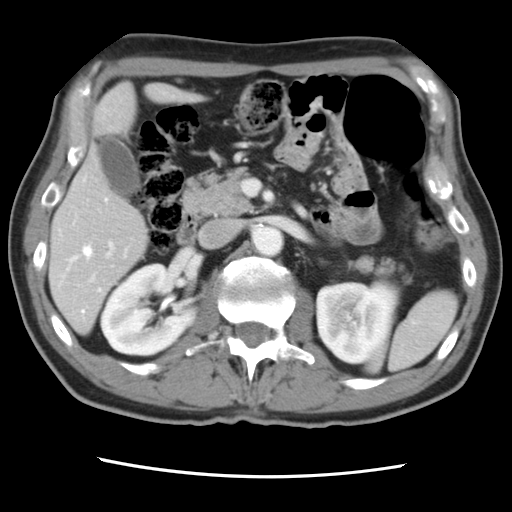

Liver | CT scan slice | 512x512
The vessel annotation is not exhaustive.
hepatic vessel: {"x1": 107, "y1": 242, "x2": 113, "y2": 255}, {"x1": 83, "y1": 246, "x2": 91, "y2": 256}, {"x1": 82, "y1": 310, "x2": 84, "y2": 311}, {"x1": 70, "y1": 256, "x2": 76, "y2": 261}, {"x1": 99, "y1": 288, "x2": 100, "y2": 290}, {"x1": 124, "y1": 251, "x2": 126, "y2": 256}, {"x1": 106, "y1": 198, "x2": 107, "y2": 200}